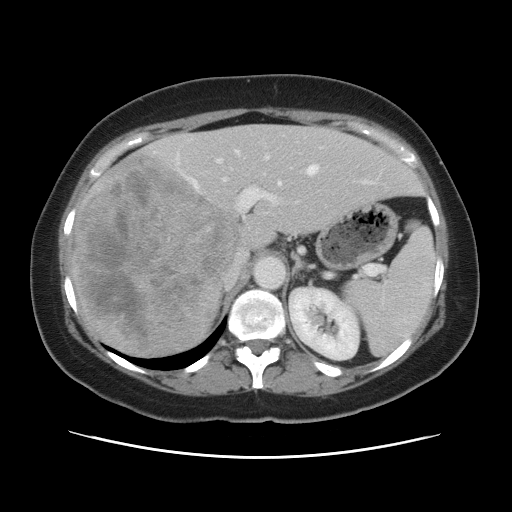
CT scan slice

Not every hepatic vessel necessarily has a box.
hepatic vessel: (299, 249, 302, 251), (308, 165, 317, 174), (365, 181, 374, 183), (235, 186, 279, 217), (217, 158, 222, 162), (278, 181, 281, 185), (225, 250, 246, 289), (235, 150, 239, 153), (189, 177, 196, 185), (265, 156, 268, 158), (177, 157, 178, 158), (223, 178, 227, 180) | liver tumor: (76, 156, 240, 355)